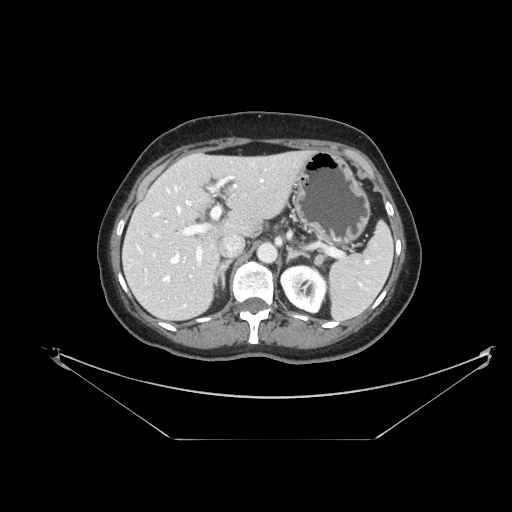 Image size 512x512; CT scan slice
{"pancreas": ["(315, 255, 325, 264)"]}